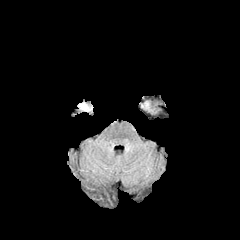
FLAIR magnetic resonance.
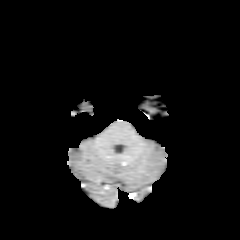
T1-weighted MRI.
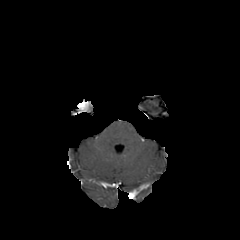
Post-contrast T1-weighted MR image.
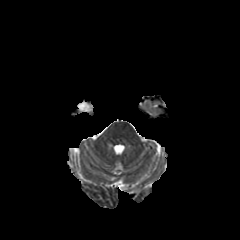
T2-weighted MR image of the same slice.
240x240 px
The enhancing tumor is at bbox(78, 102, 92, 111).